Image size 512x512; CT 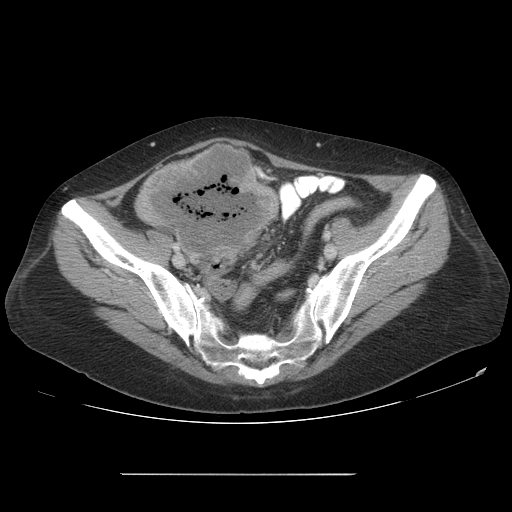
* colon tumor: region(134, 144, 279, 262)